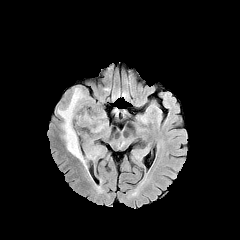
FLAIR magnetic resonance.
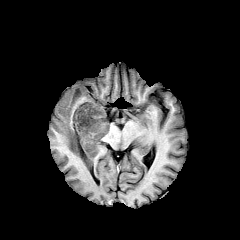
T1-weighted MRI.
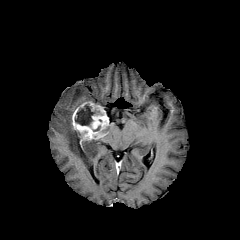
Post-contrast T1-weighted MRI.
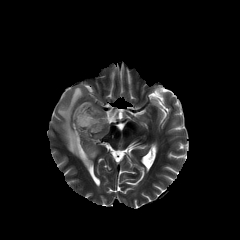
T2-weighted MR image.
Image size 240x240. Brain.
non-enhancing tumor core: 75, 104, 99, 125 | enhancing tumor: 72, 102, 108, 140 | edema: 57, 87, 87, 168; 85, 146, 101, 160